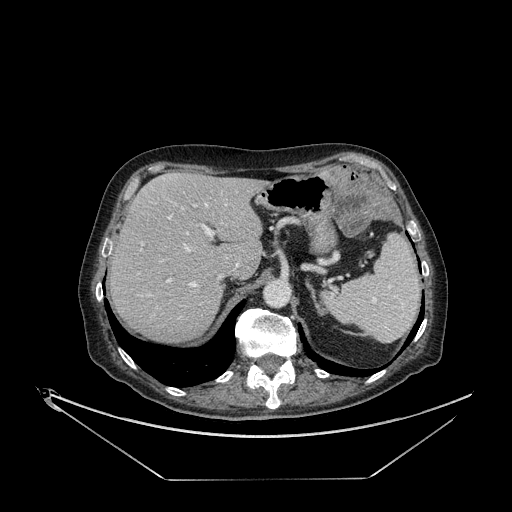 512x512 px, Abdomen, CT image

liver: 111 172 266 343